Slice 460/836. CT scan slice.

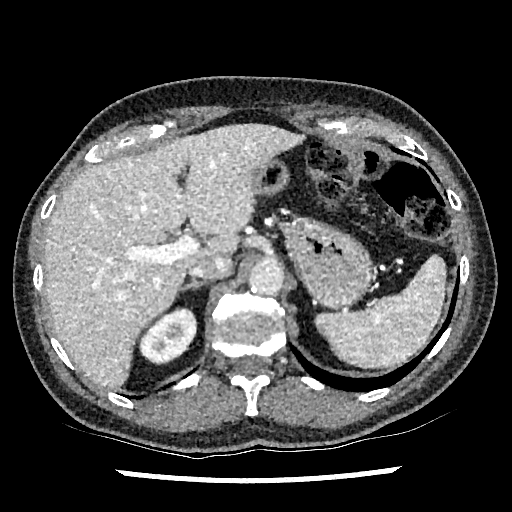
The kidney is bounded by box(141, 310, 195, 361). The liver is located at box(44, 124, 304, 388).